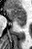

Hippocampus, MRI

The posterior hippocampus appears at x1=17, y1=22, x2=26, y2=26. The anterior hippocampus is bounded by x1=7, y1=8, x2=26, y2=21.